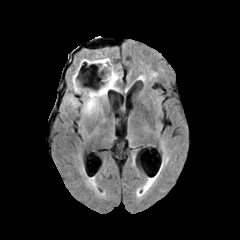
FLAIR magnetic resonance.
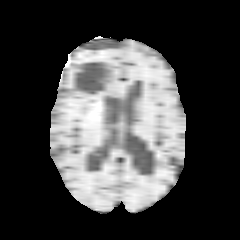
T1-weighted magnetic resonance.
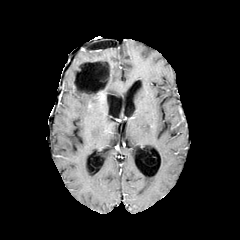
Same slice, post-contrast T1-weighted MR.
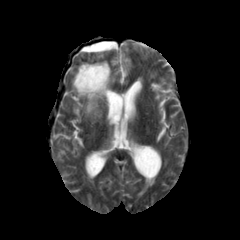
T2-weighted magnetic resonance of the same slice.
Brain.
The enhancing tumor is located at l=98, t=92, r=105, b=101. The edema is at l=67, t=54, r=121, b=115. The non-enhancing tumor core appears at l=74, t=64, r=108, b=96.